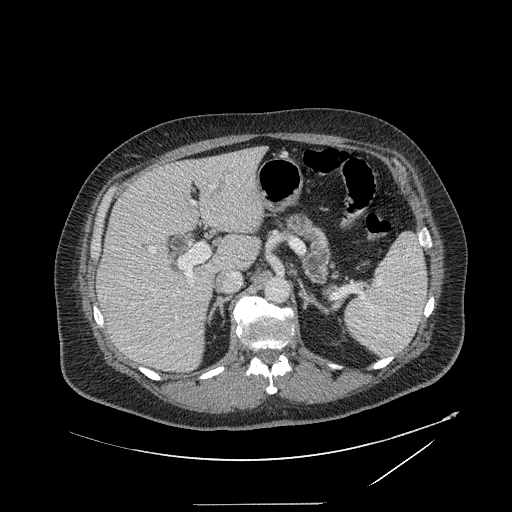 512x512; Abdomen; Computed tomography

pancreas: left=281, top=215, right=329, bottom=283